Image size 38x50 | Slice 21 of 39 | MRI

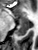 Posterior hippocampus = 16 25 28 36.
Anterior hippocampus = 19 17 28 24.